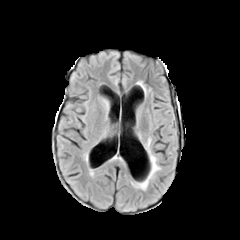
FLAIR MRI.
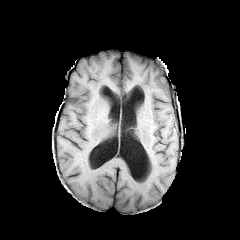
T1-weighted MR image.
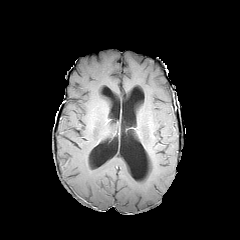
Same slice, post-contrast T1-weighted MR image.
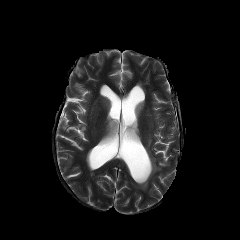
Same slice, T2-weighted magnetic resonance.
Head; Image size 240x240
The edema is located at <box>133,138,161,190</box>.